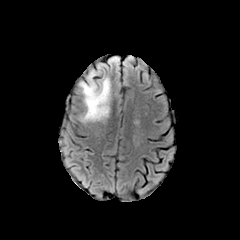
FLAIR magnetic resonance.
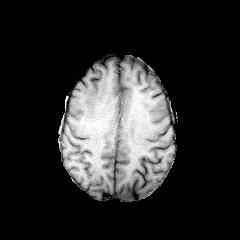
T1-weighted MRI of the same slice.
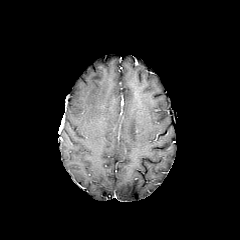
Post-contrast T1-weighted MRI of the same slice.
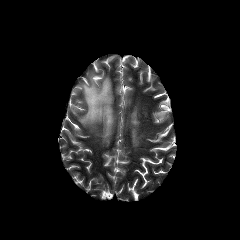
Same slice, T2-weighted MR image.
Findings:
- edema: rect(79, 70, 110, 123)